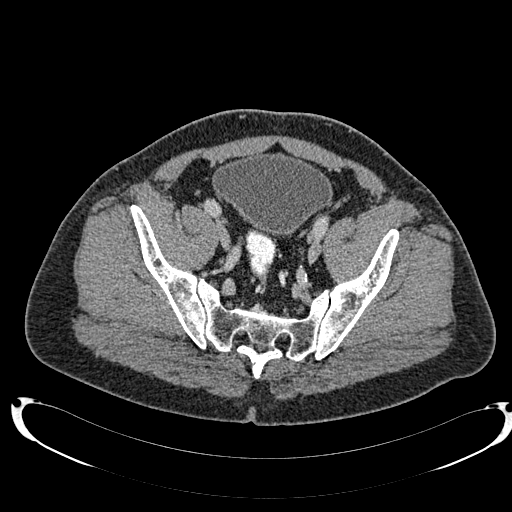
Computed tomography. urinary bladder: (213, 152, 330, 235)